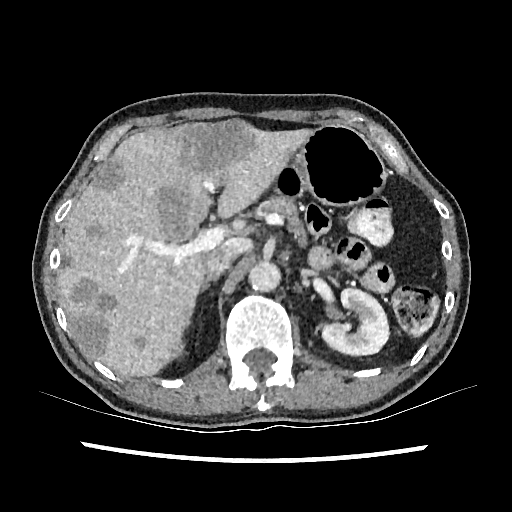 CT
Segmented structures:
* liver: 59, 129, 308, 375
* focal liver lesion: 85, 223, 106, 240; 170, 121, 257, 175; 157, 187, 191, 239; 61, 254, 74, 269; 133, 336, 146, 350; 68, 313, 108, 354; 93, 160, 122, 190; 70, 278, 118, 312
* kidney: 321, 289, 394, 358; 314, 279, 332, 300